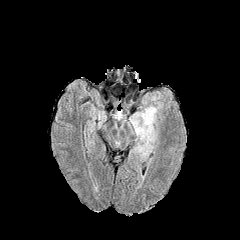
FLAIR MR.
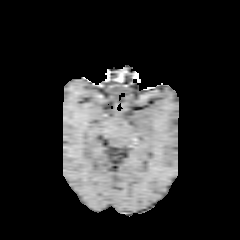
T1-weighted MR of the same slice.
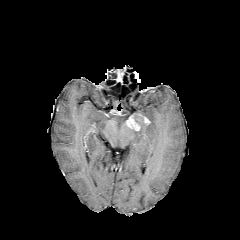
Same slice, post-contrast T1-weighted MRI.
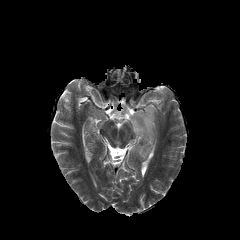
T2-weighted magnetic resonance.
Brain
enhancing_tumor:
  - (127, 111, 151, 135)
edema:
  - (114, 111, 125, 120)
  - (130, 91, 163, 161)